Field of view 496x496 mm. CT scan slice. 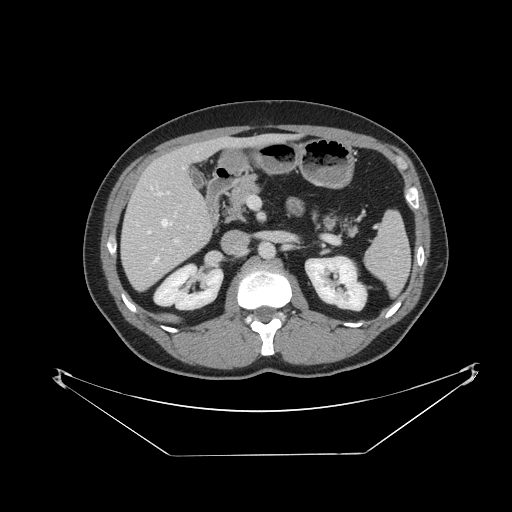 The spleen is located at 366,211,409,294.